Brain
FLAIR MR image.
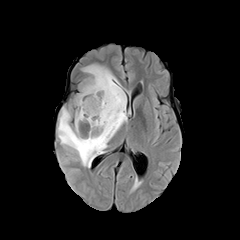
T1-weighted MR.
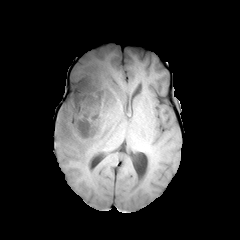
Post-contrast T1-weighted MR image.
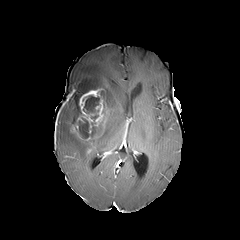
T2-weighted MRI.
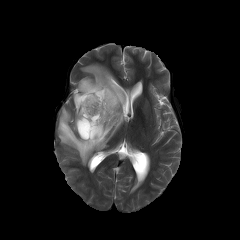
The edema is at [56,64,130,167]. 3 non-enhancing tumor core regions are bounded by [84,96,99,118], [74,84,111,116], [72,118,103,139]. The enhancing tumor appears at [78,88,105,133].